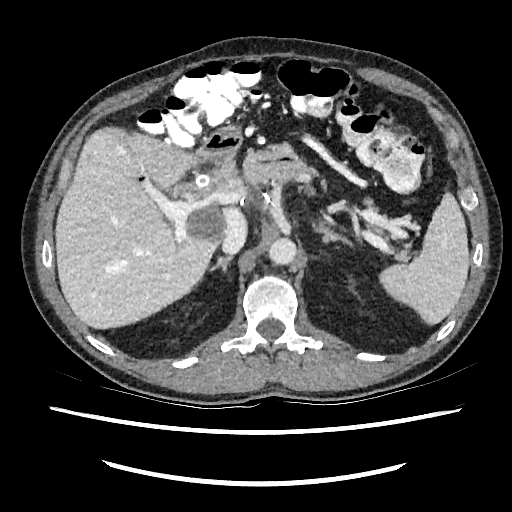 Liver. CT slice.

3 liver regions are bounded by (left=223, top=171, right=235, bottom=187), (left=221, top=156, right=234, bottom=168), (left=56, top=129, right=218, bottom=327). 2 hepatic lesion regions appear at (left=189, top=209, right=221, bottom=241), (left=174, top=164, right=234, bottom=200).